Abdomen. Computed tomography. Slice index 441. 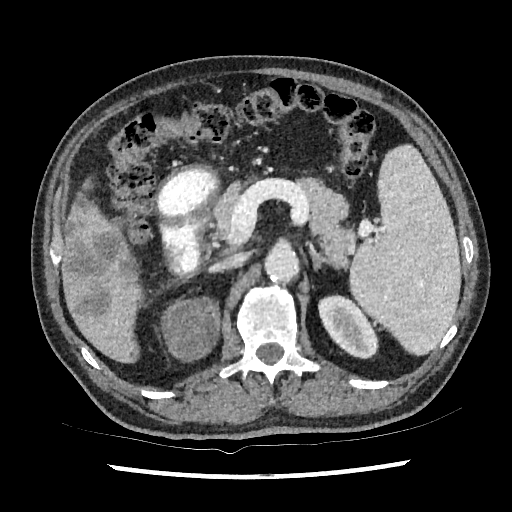

- hepatic lesion: <bbox>75, 194, 93, 213</bbox>, <bbox>64, 217, 133, 317</bbox>
- liver: <bbox>122, 240, 133, 259</bbox>, <bbox>69, 204, 115, 240</bbox>, <bbox>62, 238, 140, 361</bbox>
- kidney: <bbox>318, 296, 377, 357</bbox>